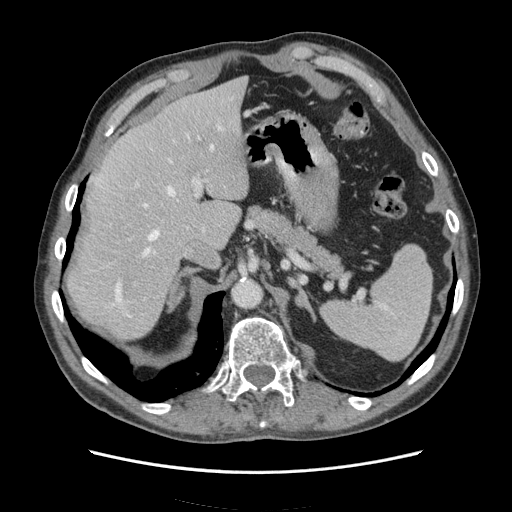

CT slice
• spleen: box(321, 245, 431, 360)